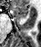 MR image

The anterior hippocampus lies within x1=14 y1=4 x2=28 y2=17.